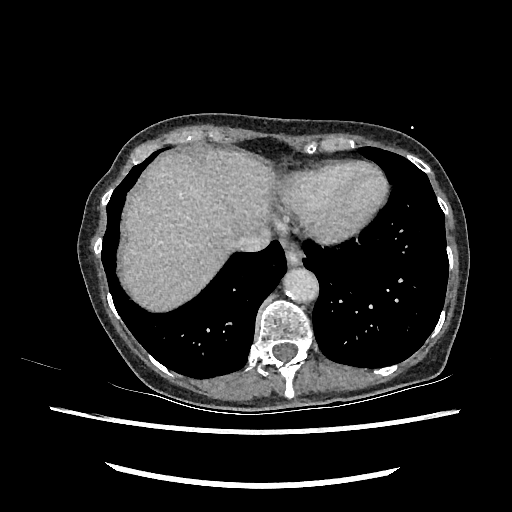

CT scan slice, 512x512

liver:
  - {"x1": 123, "y1": 150, "x2": 275, "y2": 308}